Computed tomography; Slice index 479; Liver 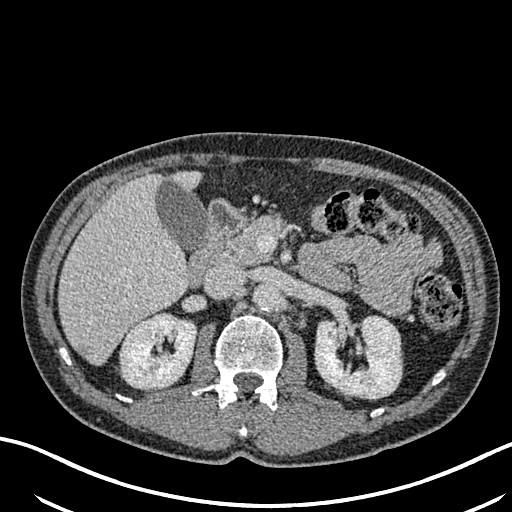

The liver lesion appears at bbox=[75, 344, 91, 358]. 2 kidney regions are located at bbox=[120, 315, 195, 388]; bbox=[315, 317, 400, 398]. 2 liver regions appear at bbox=[59, 175, 187, 364]; bbox=[175, 172, 198, 189].